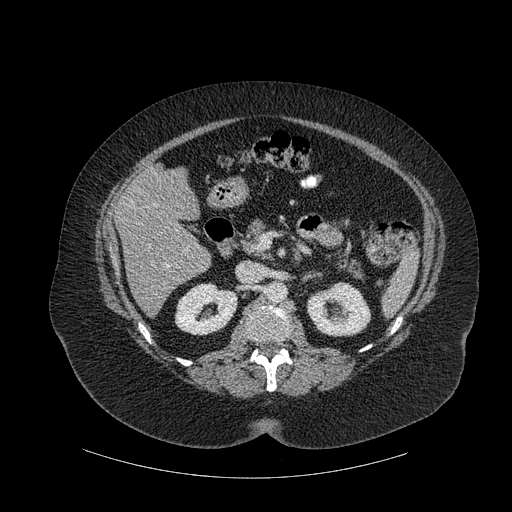 CT image. Liver.

liver:
  - [x1=115, y1=162, x2=211, y2=310]
bone:
  - [x1=391, y1=317, x2=401, y2=333]
  - [x1=248, y1=304, x2=289, y2=340]
  - [x1=251, y1=349, x2=291, y2=391]
  - [x1=177, y1=358, x2=191, y2=365]
  - [x1=139, y1=323, x2=150, y2=342]
kidney:
  - [x1=308, y1=283, x2=369, y2=335]
  - [x1=175, y1=284, x2=236, y2=334]